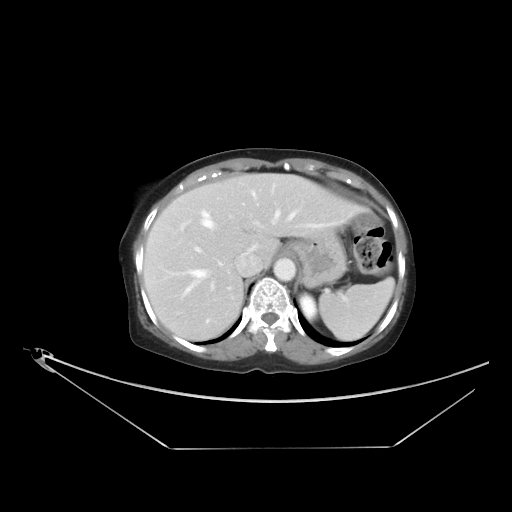

Computed tomography

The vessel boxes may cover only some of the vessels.
Hepatic vessel: bounding box [254,198,258,205], [192,271,204,276], [272,210,279,223], [305,224,321,227], [204,221,211,225], [287,211,296,220].